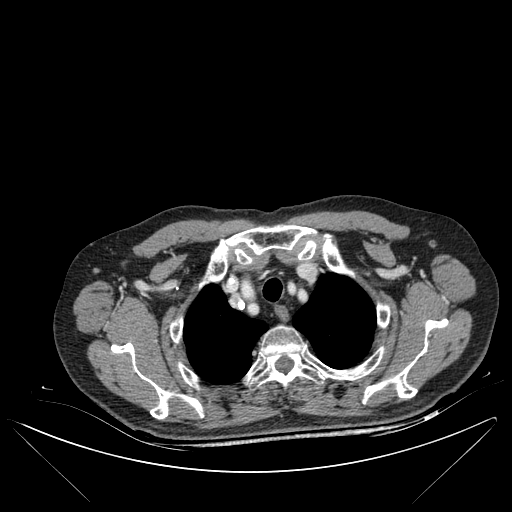

CT scan slice. Thorax. * lung: 293,273,375,368; 183,284,267,384; 263,279,281,301
* bone: 111,343,203,418; 178,363,197,386; 377,303,389,327; 322,234,343,272; 208,225,316,281; 170,319,182,342; 245,333,383,386; 362,319,448,403; 298,240,315,259